Slice index 71.
FLAIR MRI.
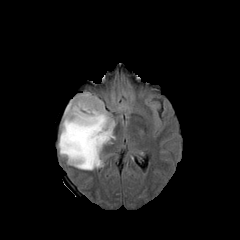
T1-weighted magnetic resonance.
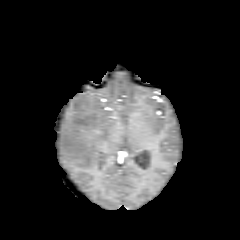
Post-contrast T1-weighted MRI.
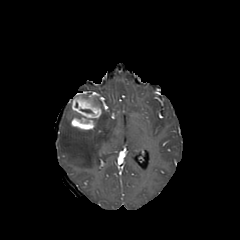
T2-weighted magnetic resonance.
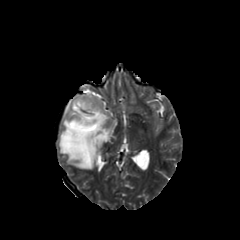
edema: <box>58,104,115,169</box> | enhancing tumor: <box>69,94,102,129</box>